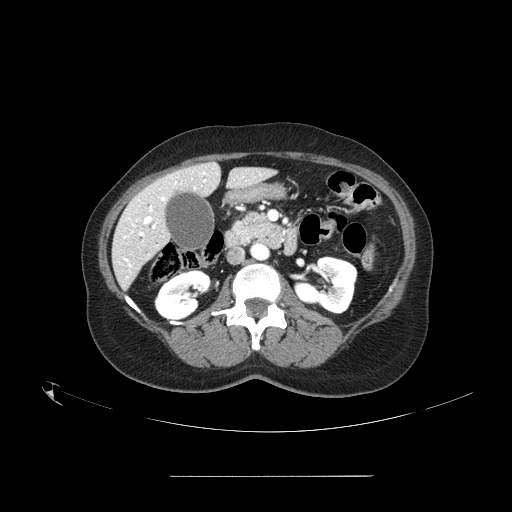 CT scan slice
The pancreas is bounded by 233 212 282 248.